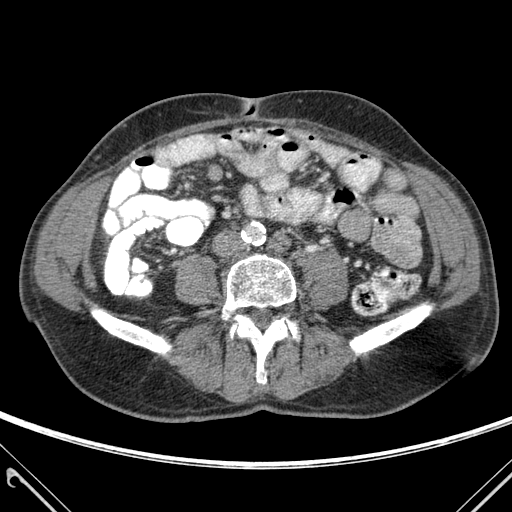
512x512. CT. 4 bone regions appear at (223, 255, 295, 319), (92, 310, 170, 353), (350, 305, 430, 352), (230, 315, 296, 383).